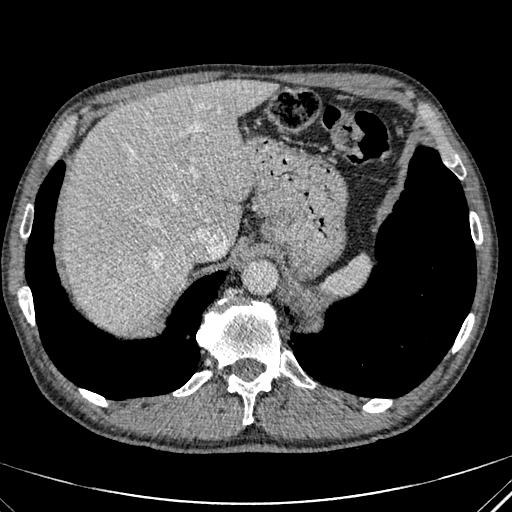
Computed tomography
Liver at bbox(63, 79, 277, 327).